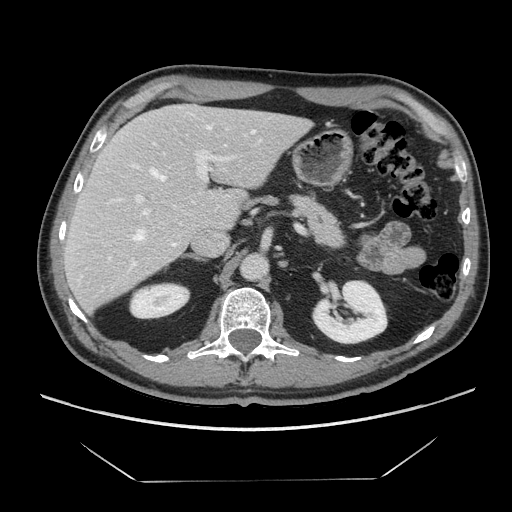 512x512 px; CT scan slice
<segmentation>
  <pancreas>(292,196,344,247)</pancreas>
</segmentation>